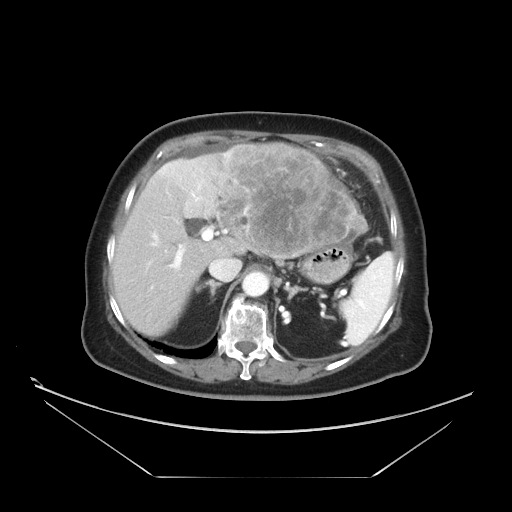

Abdomen, Computed tomography

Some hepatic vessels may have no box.
hepatic vessel: (152, 233, 158, 244), (212, 260, 222, 273), (172, 245, 183, 269) | liver tumor: (216, 144, 368, 259)